Field of view 35 mm wide, 1.00 mm slice spacing; Slice index 7; Magnetic resonance
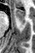 {
  "anterior_hippocampus": [
    "box(16, 9, 25, 23)"
  ]
}